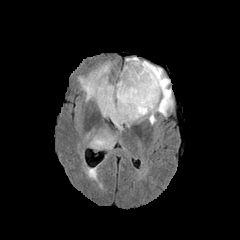
FLAIR magnetic resonance.
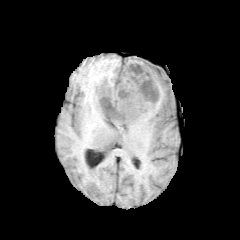
T1-weighted MR of the same slice.
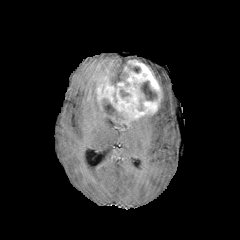
Same slice, post-contrast T1-weighted MR image.
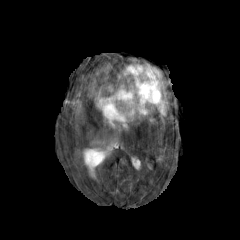
T2-weighted MRI of the same slice.
Brain.
<segmentation>
  <edema>(124, 57, 173, 125), (78, 61, 111, 109), (90, 129, 116, 149), (112, 121, 130, 132)</edema>
  <non-enhancing_tumor_core>(120, 90, 131, 98), (129, 66, 140, 73), (102, 101, 123, 119), (138, 81, 158, 111)</non-enhancing_tumor_core>
  <enhancing_tumor>(95, 60, 161, 127)</enhancing_tumor>
</segmentation>